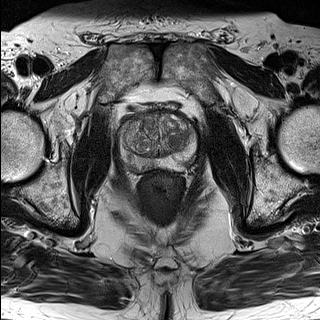
T2-weighted MR.
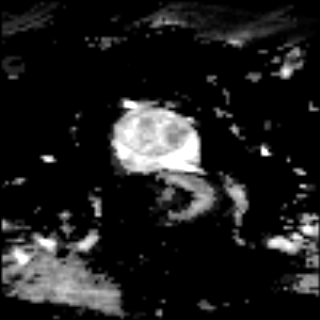
ADC magnetic resonance.
320x320 px. Pelvis.
The prostate transition zone is bounded by (123,114,190,157). The prostate peripheral zone lies within (118,124,197,173).